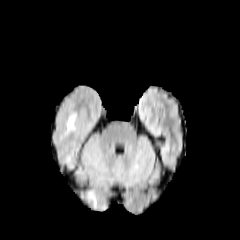
FLAIR magnetic resonance.
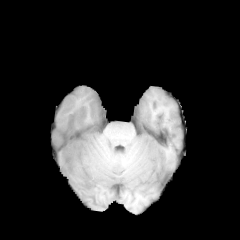
T1-weighted MR.
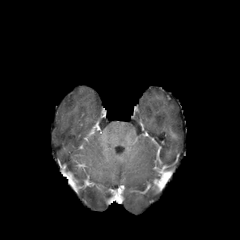
Post-contrast T1-weighted MR of the same slice.
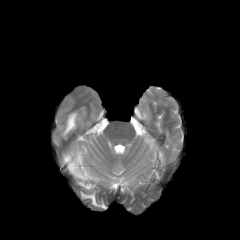
T2-weighted MR image of the same slice.
Brain
edema:
  - 81:190:104:208
  - 64:113:76:134